Field of view 240 mm wide, 1.00 mm slice spacing.
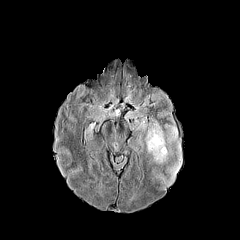
FLAIR MRI.
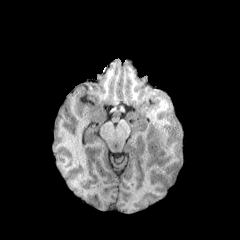
T1-weighted MR image of the same slice.
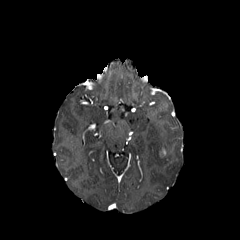
Same slice, post-contrast T1-weighted MRI.
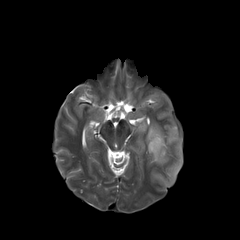
T2-weighted MRI of the same slice.
Edema: [x1=170, y1=142, x2=181, y2=177], [x1=144, y1=121, x2=177, y2=165].
Enhancing tumor: [x1=159, y1=148, x2=166, y2=158].